512x512, Slice index 25, Abdomen, Computed tomography 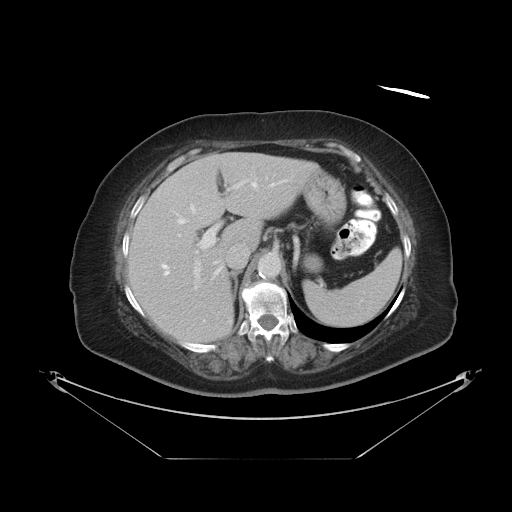
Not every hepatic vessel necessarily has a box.
Hepatic vessel — (178,234,180,235), (194,285,197,288), (249,225,254,227), (230,225,239,236), (195,224,219,253), (271,180,285,185), (194,260,200,282), (215,260,217,262), (234,180,246,187), (252,182,256,187), (191,205,194,212), (178,218,185,223), (161,263,169,275), (214,267,221,273), (230,243,248,255).